FLAIR magnetic resonance.
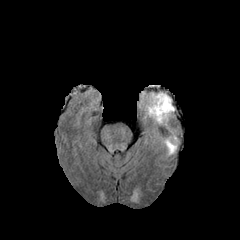
T1-weighted magnetic resonance.
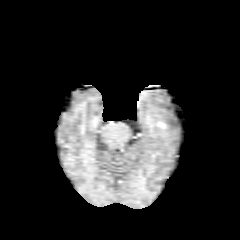
Post-contrast T1-weighted magnetic resonance.
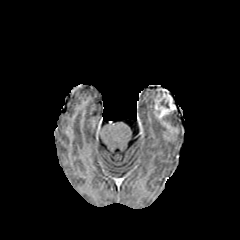
T2-weighted MR image.
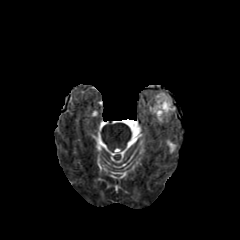
enhancing tumor: region(152, 90, 175, 122) | edema: region(165, 141, 176, 154); region(146, 104, 155, 118)